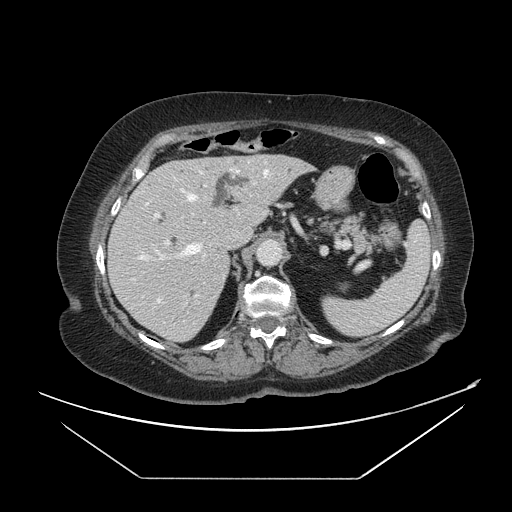 Computed tomography

pancreas:
  - 320, 216, 378, 252